240x240. Field of view 240 mm wide, 1.00 mm slice spacing.
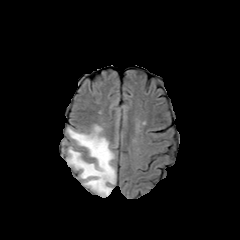
FLAIR MR.
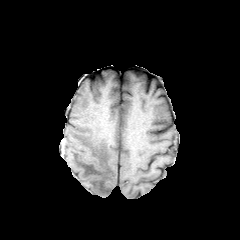
Same slice, T1-weighted MRI.
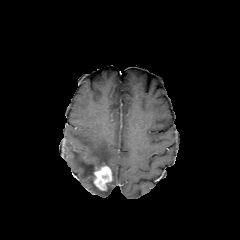
Post-contrast T1-weighted magnetic resonance of the same slice.
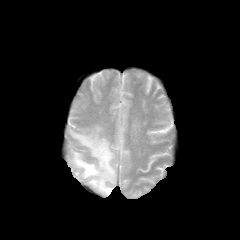
T2-weighted MR.
{"edema": ["68,126,116,196"], "enhancing_tumor": ["93,165,112,190"]}